Slice 389 of 733, CT scan slice, Image width 388 mm, 512x512
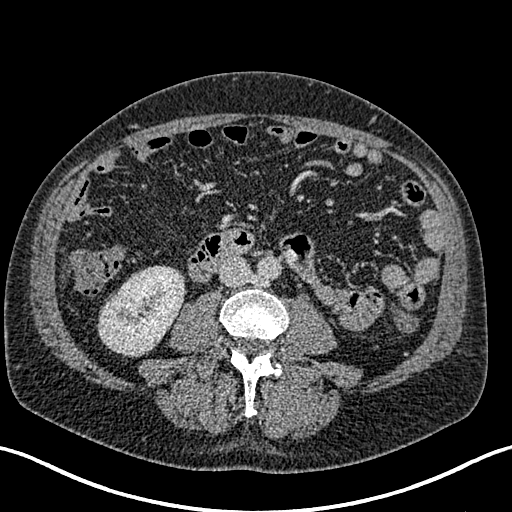

The kidney is at (99,266,183,355).